240x240 px; Brain
FLAIR MR image.
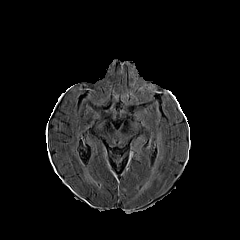
T1-weighted MR image.
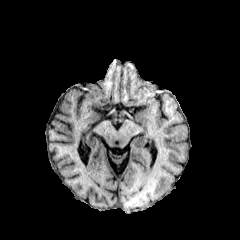
Post-contrast T1-weighted magnetic resonance.
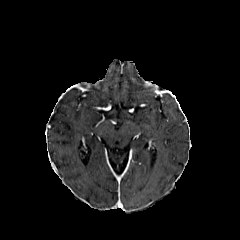
T2-weighted magnetic resonance.
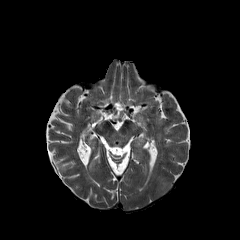
edema: x1=139, y1=180, x2=149, y2=193; x1=150, y1=156, x2=157, y2=176